Image size 240x240 | Slice index 36
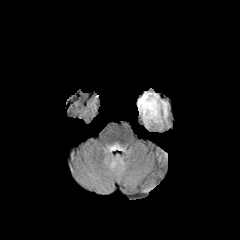
FLAIR MR.
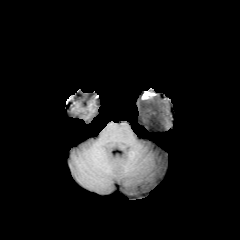
T1-weighted magnetic resonance.
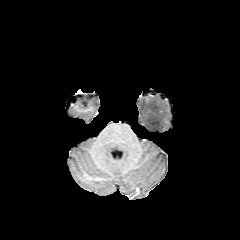
Same slice, post-contrast T1-weighted magnetic resonance.
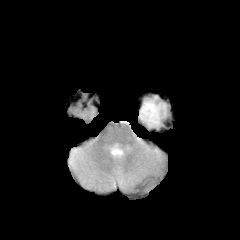
T2-weighted magnetic resonance.
The non-enhancing tumor core is located at {"x1": 143, "y1": 103, "x2": 156, "y2": 112}. The edema lies within {"x1": 140, "y1": 93, "x2": 167, "y2": 128}.